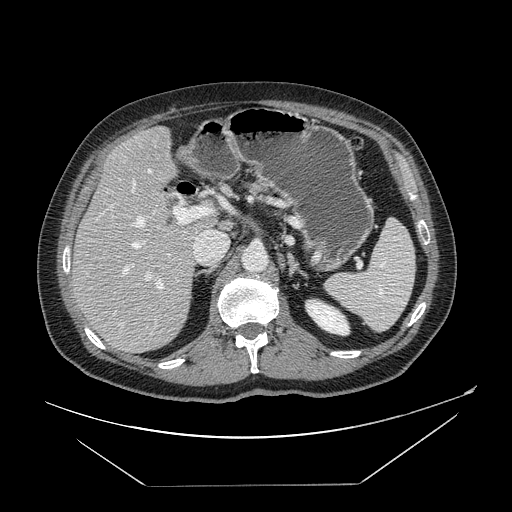

Computed tomography, Abdomen

Segmented structures:
- pancreas: box(245, 183, 269, 193)